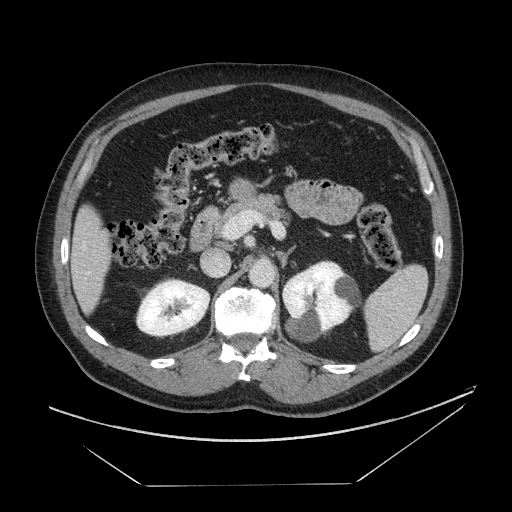

Computed tomography. Pancreas: bounding box rect(217, 194, 291, 231).